Medial temporal lobe. MR. 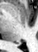
Segmented structures:
- posterior hippocampus: 15,43,21,43